512x512 | Pelvis | CT slice | Slice index 148 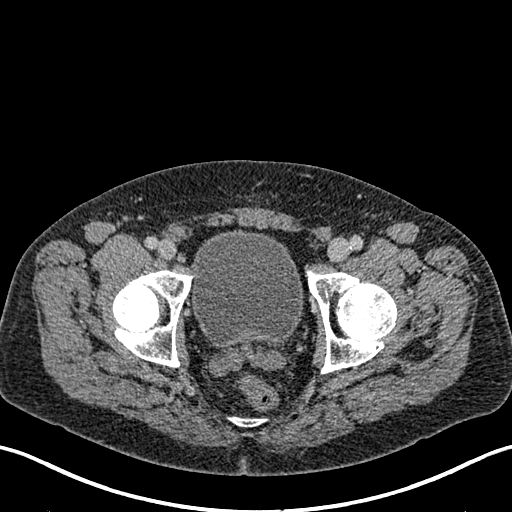
* urinary bladder: [192, 230, 303, 340]